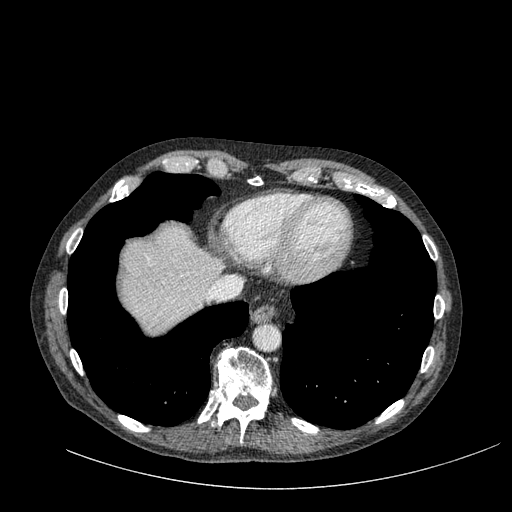

Computed tomography, 512x512, Abdomen
Liver: [x1=121, y1=226, x2=224, y2=331].